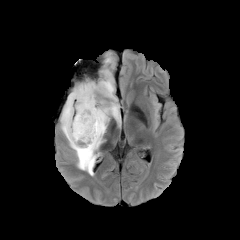
FLAIR magnetic resonance.
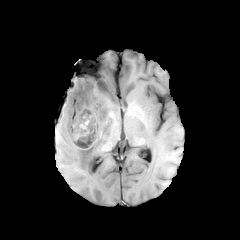
T1-weighted MRI of the same slice.
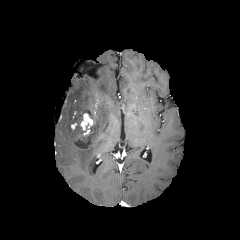
Post-contrast T1-weighted MRI.
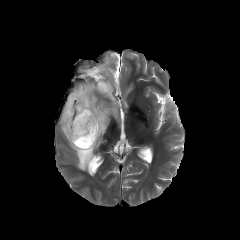
T2-weighted magnetic resonance of the same slice.
Enhancing tumor at rect(79, 113, 94, 135).
Edema at rect(60, 62, 120, 175).
Non-enhancing tumor core at rect(74, 98, 100, 148).